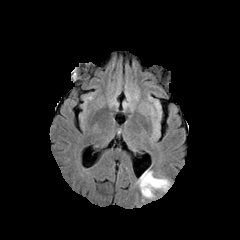
FLAIR MR image.
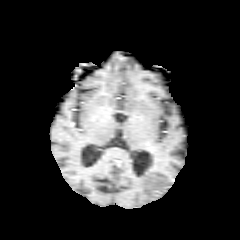
T1-weighted MR of the same slice.
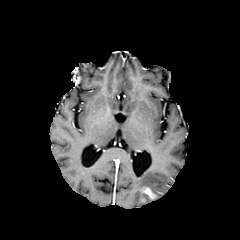
Same slice, post-contrast T1-weighted MR image.
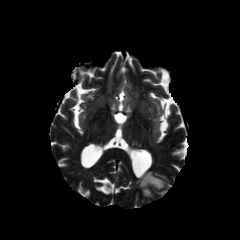
Same slice, T2-weighted MR image.
Head
edema: [x1=136, y1=168, x2=170, y2=198] | enhancing tumor: [x1=143, y1=187, x2=153, y2=197]